Image width 240 mm, Head
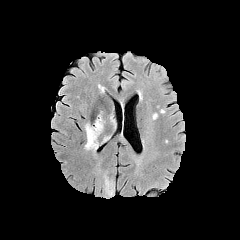
FLAIR MR.
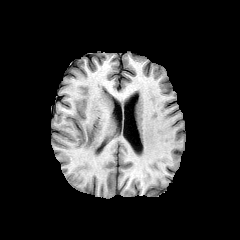
T1-weighted MRI.
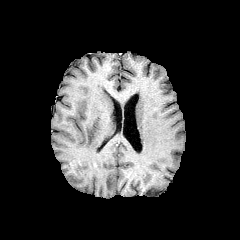
Post-contrast T1-weighted magnetic resonance.
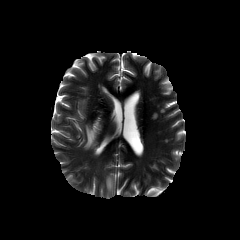
T2-weighted MR image of the same slice.
Annotated regions:
* edema: [x1=84, y1=114, x2=105, y2=150]